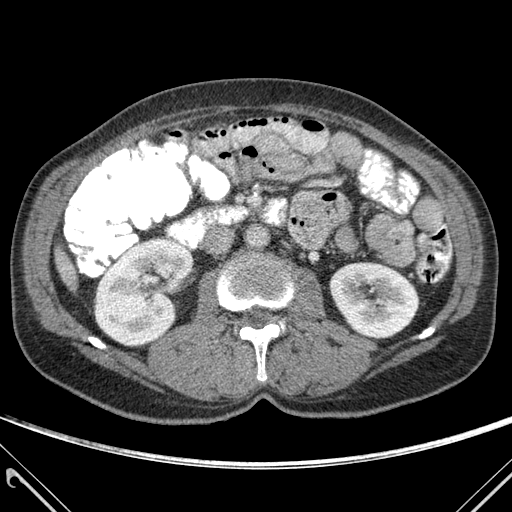 CT

Kidney at (95, 239, 186, 344), (169, 277, 178, 289), (331, 263, 417, 337).
Liver at (55, 246, 70, 272), (63, 270, 76, 291).
Bone at (419, 327, 434, 338), (218, 262, 293, 310), (240, 324, 279, 380), (88, 337, 105, 348).